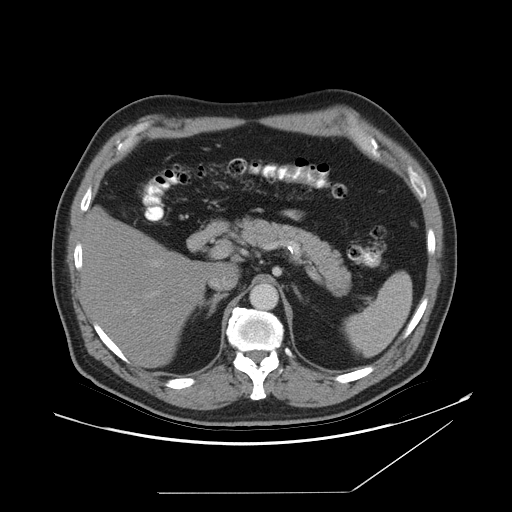

CT

Annotated regions:
- spleen: 345, 274, 411, 354